Field of view 240 mm wide, 1.00 mm slice spacing
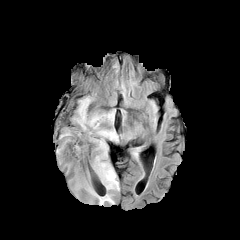
FLAIR MR.
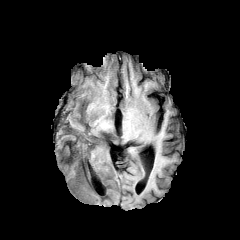
Same slice, T1-weighted magnetic resonance.
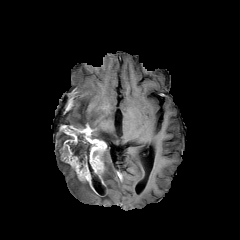
Same slice, post-contrast T1-weighted MR.
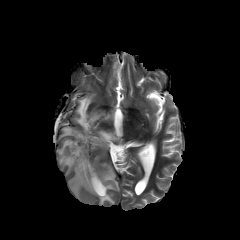
T2-weighted magnetic resonance of the same slice.
- enhancing tumor: x1=69 y1=158 x2=94 y2=191, x1=61 y1=124 x2=106 y2=177
- non-enhancing tumor core: x1=60 y1=133 x2=99 y2=173
- edema: x1=60 y1=160 x2=71 y2=172, x1=59 y1=131 x2=67 y2=143, x1=73 y1=96 x2=118 y2=143, x1=71 y1=144 x2=119 y2=205